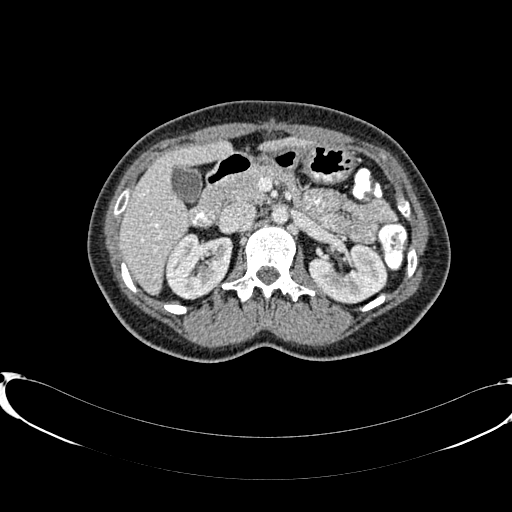 Computed tomography, Liver

liver: box=[119, 142, 230, 294]; box=[260, 138, 309, 150] | kidney: box=[310, 245, 385, 301]; box=[167, 236, 231, 297]